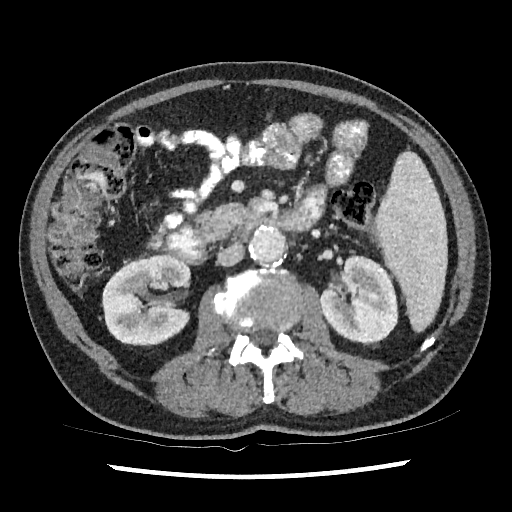 Image size 512x512 | CT slice
Kidney: left=103, top=255, right=189, bottom=344; left=320, top=256, right=397, bottom=342.